Slice 63 of 89; CT slice

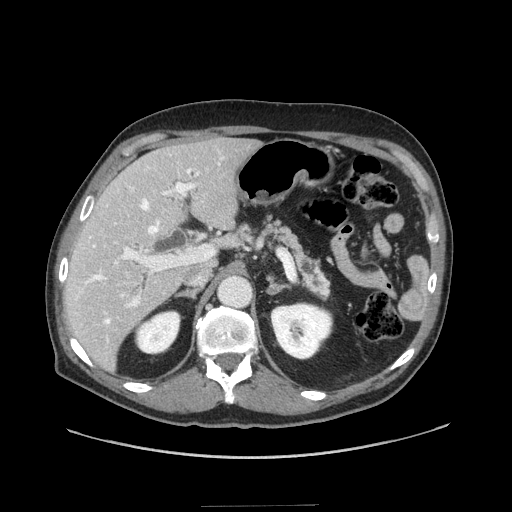
pancreas:
  - (272,223,329,296)